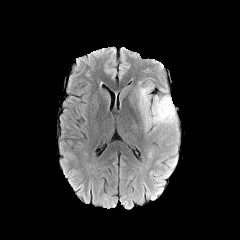
FLAIR MR image.
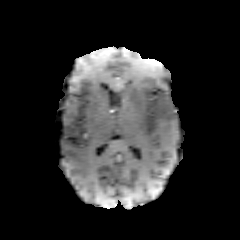
T1-weighted MR of the same slice.
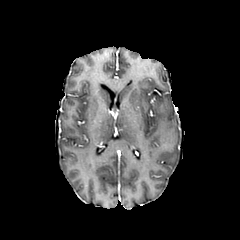
Post-contrast T1-weighted MRI of the same slice.
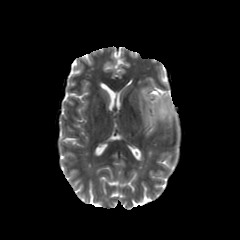
T2-weighted MR image.
Head.
The edema is at left=138, top=83, right=179, bottom=157.